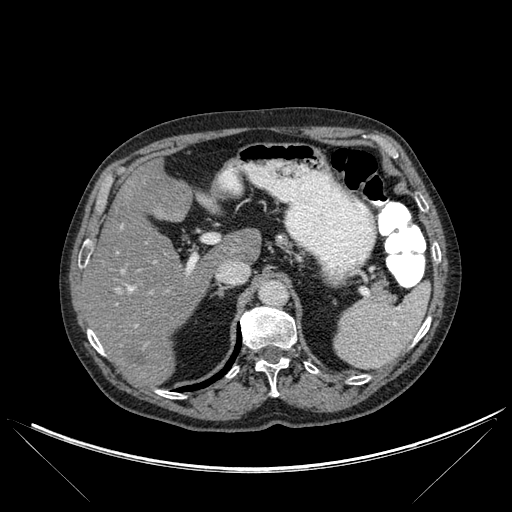 Computed tomography
The lung is at (x1=177, y1=329, x2=241, y2=391). 10 bone regions appear at (x1=87, y1=329, x2=104, y2=354), (x1=416, y1=196, x2=428, y2=211), (x1=240, y1=307, x2=296, y2=349), (x1=432, y1=243, x2=440, y2=261), (x1=305, y1=362, x2=318, y2=373), (x1=413, y1=317, x2=430, y2=344), (x1=226, y1=366, x2=238, y2=377), (x1=156, y1=390, x2=184, y2=398), (x1=255, y1=358, x2=289, y2=396), (x1=348, y1=375, x2=369, y2=384). The focal liver lesion appears at (x1=122, y1=341, x2=145, y2=362). 2 liver regions appear at (x1=85, y1=164, x2=217, y2=385), (x1=211, y1=229, x2=261, y2=264).